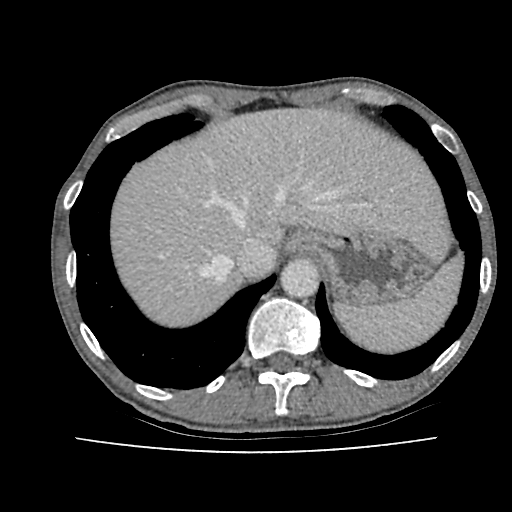 CT

{
  "liver": [
    "x1=110, y1=108, x2=450, y2=325"
  ]
}